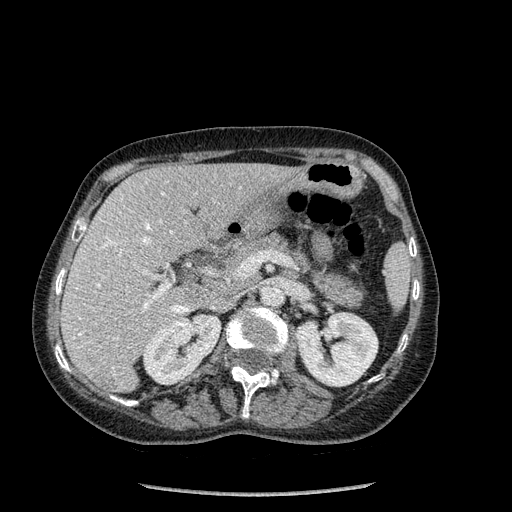
CT slice | Abdomen

Annotated regions:
* liver: left=61, top=163, right=300, bottom=392
* hepatic lesion: left=183, top=287, right=199, bottom=302; left=94, top=366, right=117, bottom=389
* bone: left=368, top=375, right=380, bottom=382; left=231, top=364, right=278, bottom=417; left=408, top=237, right=416, bottom=256; left=72, top=232, right=80, bottom=241; left=397, top=334, right=407, bottom=353; left=55, top=344, right=70, bottom=371; left=55, top=268, right=65, bottom=294; left=412, top=279, right=419, bottom=299; left=110, top=395, right=137, bottom=406; left=226, top=306, right=288, bottom=357
* kidney: left=143, top=315, right=220, bottom=384; left=295, top=312, right=377, bottom=386